240x240. Head.
FLAIR MR.
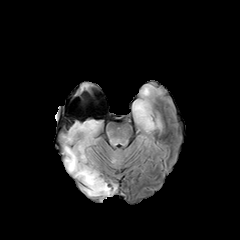
T1-weighted MRI.
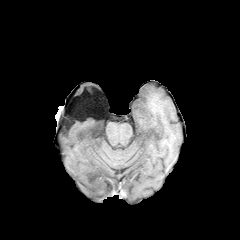
Post-contrast T1-weighted MR image.
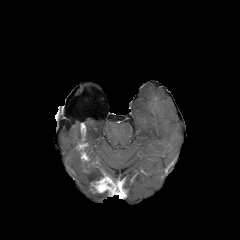
T2-weighted MRI.
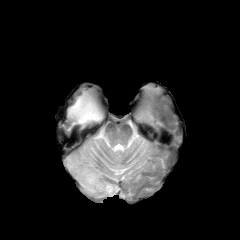
enhancing_tumor:
  - left=92, top=177, right=117, bottom=193
  - left=79, top=145, right=89, bottom=161
edema:
  - left=135, top=103, right=154, bottom=125
  - left=67, top=119, right=100, bottom=145
  - left=64, top=146, right=108, bottom=197
non-enhancing_tumor_core:
  - left=90, top=172, right=121, bottom=192
  - left=77, top=122, right=87, bottom=151